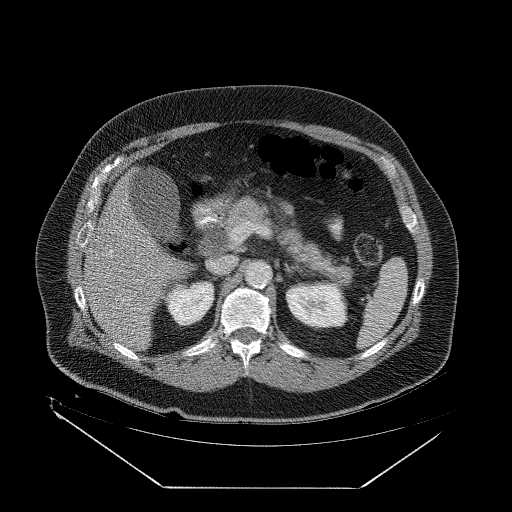

Abdomen | CT slice
Pancreas = x1=224, y1=196, x2=356, y2=287.